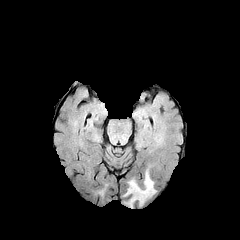
FLAIR MRI.
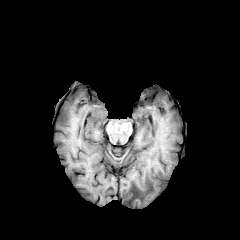
Same slice, T1-weighted MR image.
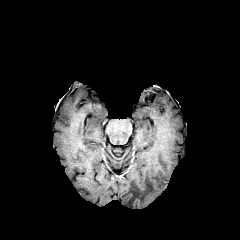
Post-contrast T1-weighted MRI.
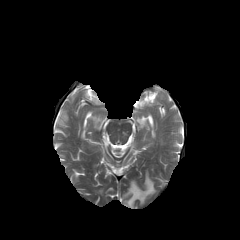
Same slice, T2-weighted MRI.
Head.
edema: [x1=124, y1=171, x2=156, y2=207]